Abdomen | Slice 91/141 | Computed tomography
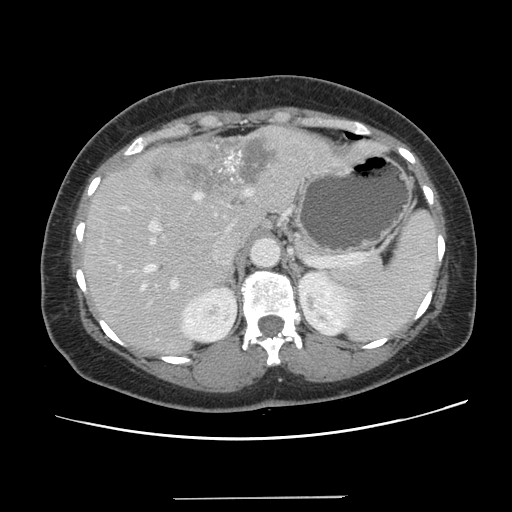
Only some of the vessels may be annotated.
hepatic vessel: (x1=122, y1=207, x2=126, y2=208), (x1=141, y1=284, x2=145, y2=289), (x1=150, y1=239, x2=154, y2=243), (x1=149, y1=221, x2=160, y2=231), (x1=194, y1=193, x2=202, y2=199), (x1=245, y1=189, x2=252, y2=195), (x1=119, y1=266, x2=120, y2=268), (x1=171, y1=280, x2=177, y2=288), (x1=144, y1=264, x2=155, y2=271) | liver tumor: (x1=149, y1=137, x2=275, y2=193)